FLAIR magnetic resonance.
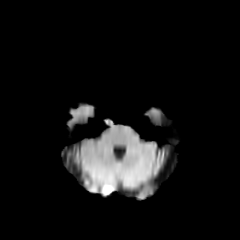
T1-weighted MR image.
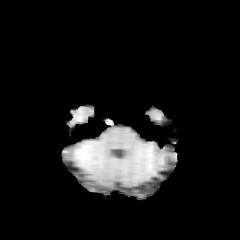
Post-contrast T1-weighted MRI.
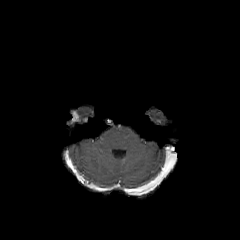
T2-weighted MRI.
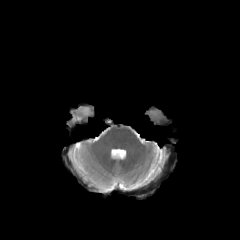
240x240 px.
<segmentation>
  <enhancing_tumor>[66, 111, 80, 124]</enhancing_tumor>
</segmentation>